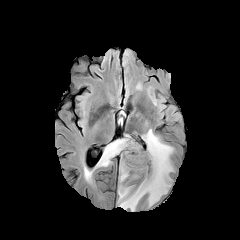
FLAIR MR image.
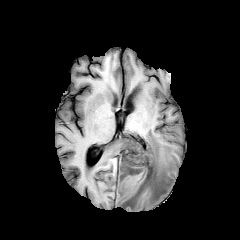
T1-weighted MR.
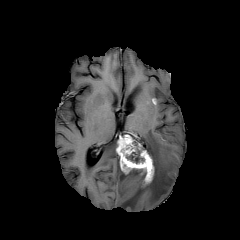
Post-contrast T1-weighted MRI.
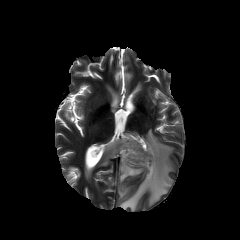
T2-weighted magnetic resonance.
Head, Image size 240x240
3 edema regions are located at {"x1": 84, "y1": 140, "x2": 117, "y2": 177}, {"x1": 119, "y1": 170, "x2": 143, "y2": 182}, {"x1": 118, "y1": 129, "x2": 173, "y2": 211}. 2 non-enhancing tumor core regions are located at {"x1": 128, "y1": 168, "x2": 146, "y2": 178}, {"x1": 126, "y1": 150, "x2": 158, "y2": 196}. The enhancing tumor is located at {"x1": 116, "y1": 135, "x2": 153, "y2": 183}.